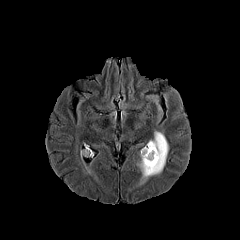
FLAIR MR.
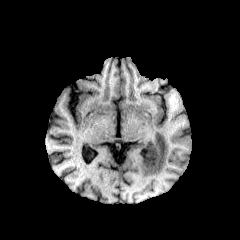
T1-weighted magnetic resonance.
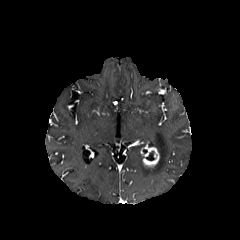
Post-contrast T1-weighted MR image of the same slice.
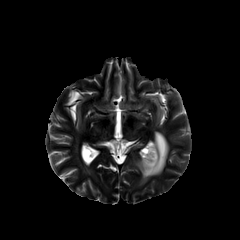
T2-weighted MRI.
Head
Enhancing tumor — box=[144, 147, 158, 165].
Non-enhancing tumor core — box=[143, 160, 156, 169]; box=[145, 150, 157, 161].
Edema — box=[141, 131, 168, 178].